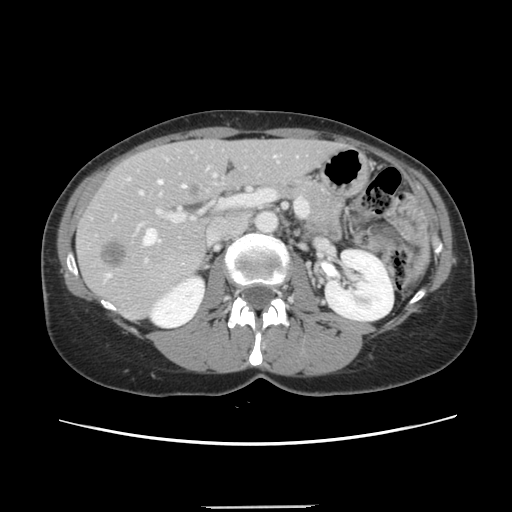 Computed tomography
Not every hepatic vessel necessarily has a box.
<segmentation>
  <hepatic_vessel>region(168, 216, 182, 222); region(158, 179, 161, 183); region(139, 191, 142, 194); region(127, 178, 129, 179); region(159, 193, 160, 195); region(105, 273, 109, 279); region(143, 229, 159, 244); region(183, 185, 184, 187); region(273, 156, 275, 157); region(156, 209, 161, 213); region(213, 173, 215, 175); region(145, 259, 146, 260)</hepatic_vessel>
  <liver_tumor>region(100, 241, 127, 266)</liver_tumor>
</segmentation>